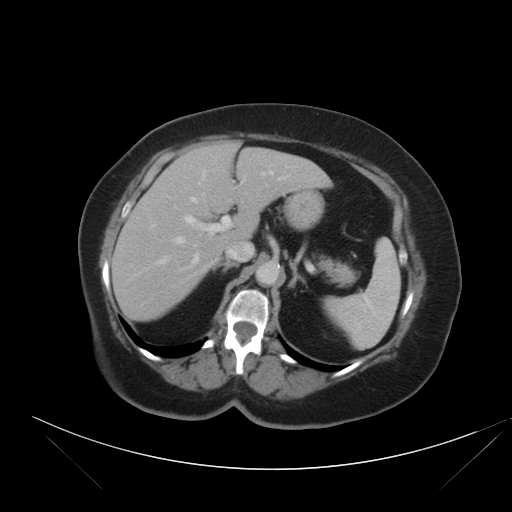
CT image
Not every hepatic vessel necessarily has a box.
<segmentation partial="true">
  <hepatic_vessel shown="15" total="17">(x1=175, y1=237, x2=184, y2=243), (x1=241, y1=178, x2=244, y2=183), (x1=278, y1=175, x2=289, y2=180), (x1=269, y1=171, x2=273, y2=174), (x1=157, y1=257, x2=168, y2=264), (x1=202, y1=194, x2=204, y2=199), (x1=261, y1=172, x2=265, y2=175), (x1=192, y1=253, x2=198, y2=265), (x1=191, y1=197, x2=196, y2=202), (x1=150, y1=224, x2=154, y2=227), (x1=184, y1=215, x2=231, y2=234), (x1=129, y1=273, x2=140, y2=280), (x1=179, y1=267, x2=186, y2=271), (x1=144, y1=269, x2=147, y2=270), (x1=202, y1=170, x2=206, y2=177)</hepatic_vessel>
</segmentation>